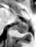

Magnetic resonance.
{"posterior_hippocampus": ["box(15, 22, 28, 33)"]}